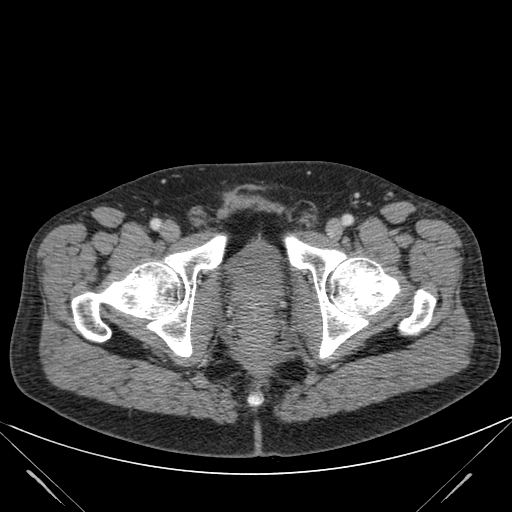
CT
The urinary bladder lies within (left=223, top=240, right=285, bottom=310).